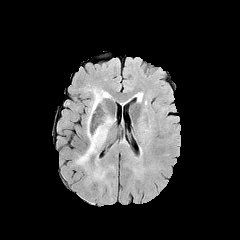
FLAIR MR.
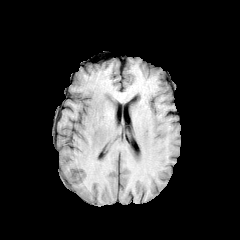
T1-weighted MRI of the same slice.
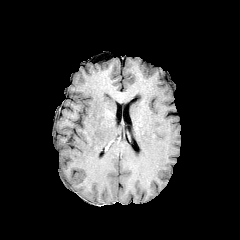
Post-contrast T1-weighted MRI.
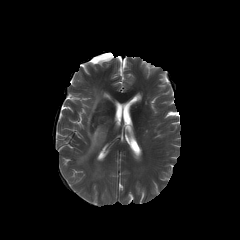
T2-weighted magnetic resonance.
Brain; 240x240
edema:
  - bbox=[76, 87, 111, 164]